Slice 13/31. Field of view 38 mm wide, 1.00 mm slice spacing. Medial temporal lobe. MR image.
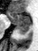
anterior hippocampus: 8,13,30,25 | posterior hippocampus: 16,26,29,34